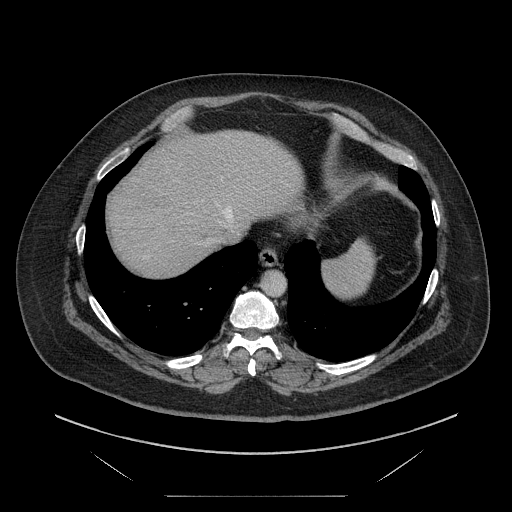
Image size 512x512. CT scan slice.
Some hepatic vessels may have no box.
Annotated regions:
* hepatic vessel: (x1=216, y1=205, x2=241, y2=235), (x1=227, y1=239, x2=229, y2=242), (x1=200, y1=237, x2=221, y2=245)